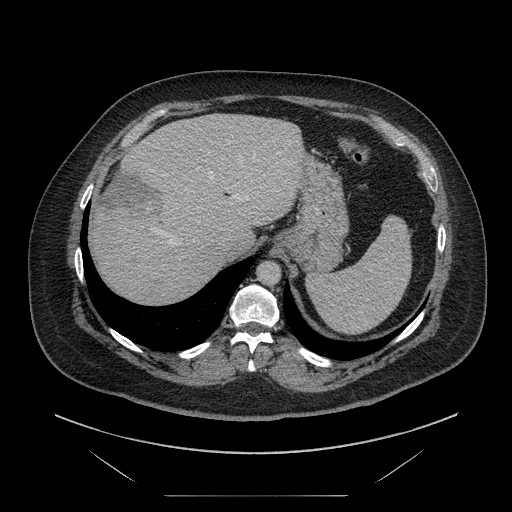
CT slice

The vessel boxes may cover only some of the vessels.
Hepatic vessel: bounding box 251:180:253:181, 152:229:181:245.
Liver tumor: bounding box 99:172:162:218.